Field of view 240 mm wide, 1.00 mm slice spacing. Slice 69/155.
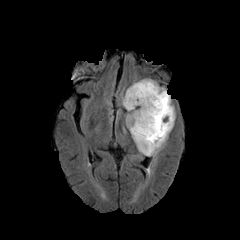
FLAIR magnetic resonance.
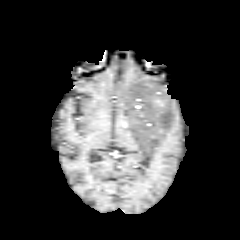
T1-weighted magnetic resonance.
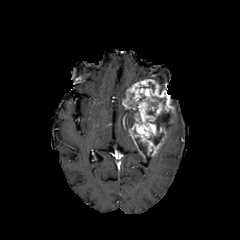
Post-contrast T1-weighted MR.
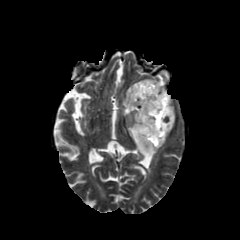
T2-weighted MR.
Enhancing tumor = 122, 79, 174, 153.
Non-enhancing tumor core = 151, 96, 165, 110; 134, 98, 142, 117; 146, 111, 173, 145.
Edema = 120, 90, 127, 102; 122, 104, 176, 161.